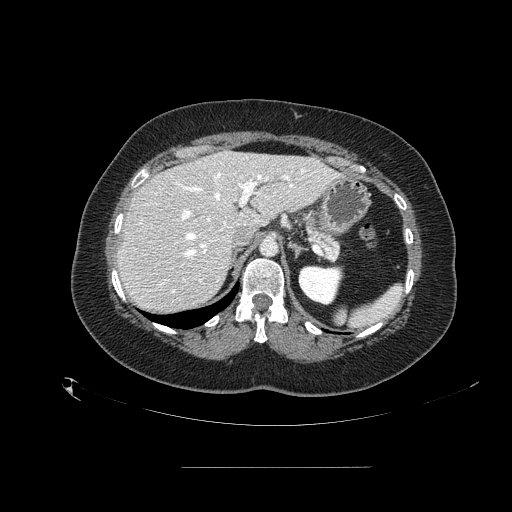 Abdomen | CT | Image size 512x512
<segmentation>
  <pancreas><bbox>303, 220, 341, 263</bbox></pancreas>
</segmentation>